Image width 366 mm, CT

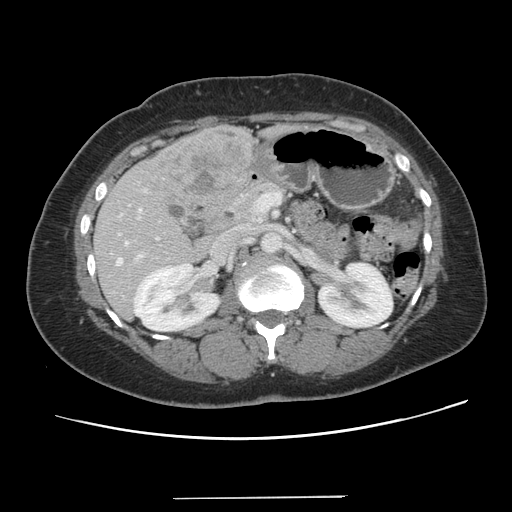
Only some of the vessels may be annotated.
Annotated regions:
* hepatic vessel: x1=116 y1=258 x2=122 y2=265, x1=156 y1=237 x2=158 y2=239, x1=138 y1=208 x2=141 y2=212, x1=120 y1=214 x2=121 y2=216, x1=138 y1=216 x2=140 y2=218, x1=118 y1=233 x2=120 y2=235, x1=137 y1=254 x2=143 y2=259, x1=125 y1=242 x2=128 y2=245
* liver tumor: x1=157 y1=131 x2=243 y2=197